FLAIR MR image.
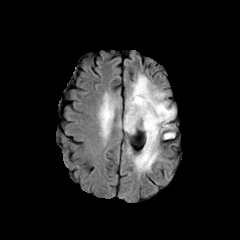
T1-weighted MR image.
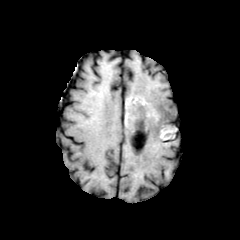
Post-contrast T1-weighted MRI.
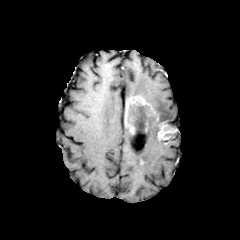
T2-weighted magnetic resonance.
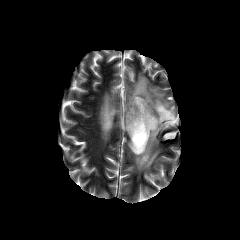
* non-enhancing tumor core: l=158, t=129, r=169, b=139; l=122, t=99, r=159, b=138
* enhancing tumor: l=128, t=96, r=147, b=104; l=158, t=122, r=167, b=131; l=128, t=123, r=134, b=133
* edema: l=99, t=98, r=115, b=135; l=130, t=106, r=158, b=123; l=132, t=128, r=162, b=172; l=126, t=74, r=175, b=137